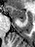 MRI | Medial temporal lobe | Image size 35x47
The anterior hippocampus is at <bbox>6, 5, 25, 20</bbox>. The posterior hippocampus is bounded by <bbox>21, 21, 25, 22</bbox>.